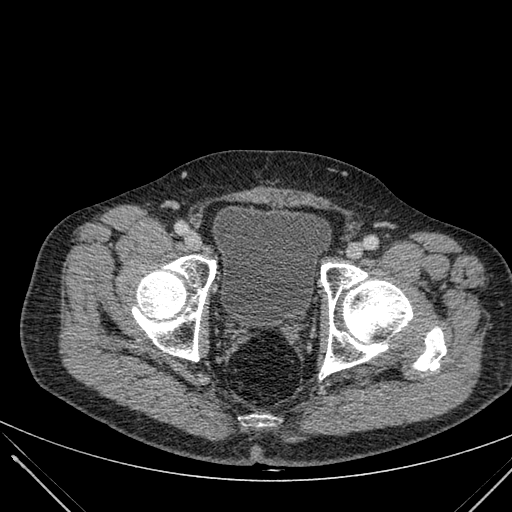
CT scan slice | Pelvis

Urinary bladder at <box>212,206,331,322</box>.